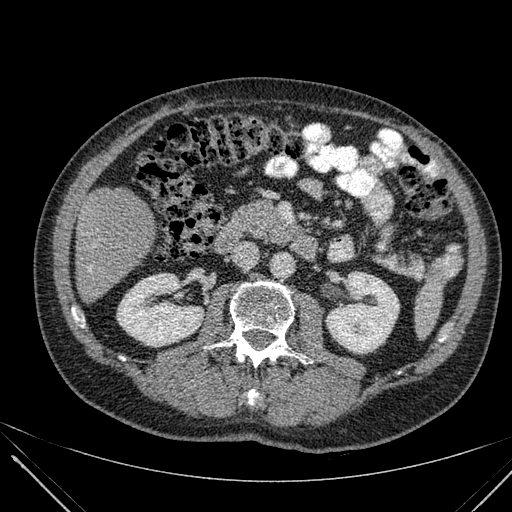
CT; Liver
Annotated regions:
• kidney: (117,274,203,346), (326,272,398,352)
• liver: (76,187,157,302)